CT slice

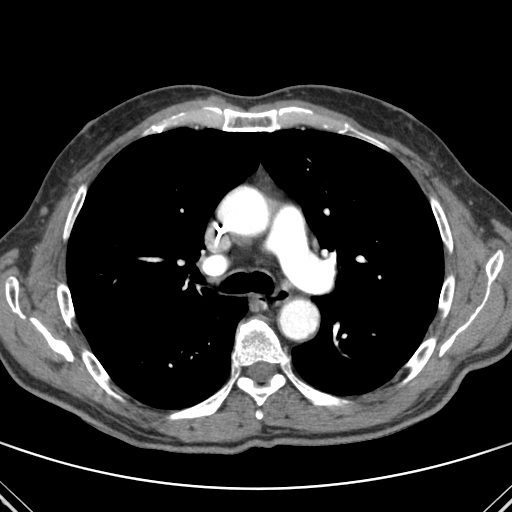

bone:
  - [64, 185, 85, 238]
  - [57, 284, 74, 327]
  - [82, 350, 118, 397]
  - [5, 277, 25, 318]
  - [365, 136, 384, 147]
  - [336, 124, 349, 132]
  - [144, 125, 162, 134]
  - [439, 275, 454, 316]
  - [30, 318, 73, 361]
  - [169, 319, 347, 419]
  - [205, 107, 309, 131]
  - [431, 198, 452, 251]
  - [403, 338, 435, 383]
  - [439, 251, 503, 356]
lung:
  - [66, 128, 443, 408]